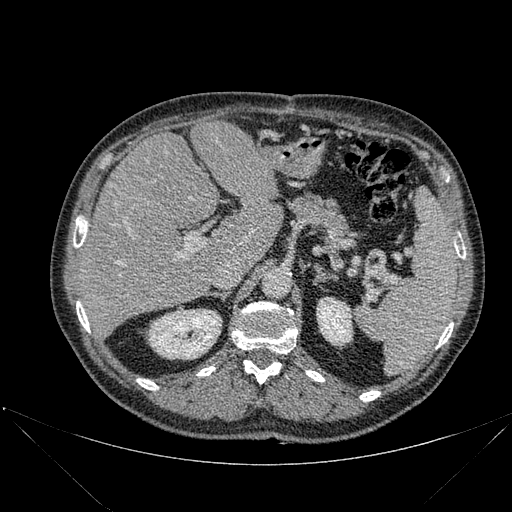 CT image.
10 bone regions are located at {"x1": 232, "y1": 302, "x2": 297, "y2": 353}, {"x1": 360, "y1": 390, "x2": 380, "y2": 401}, {"x1": 455, "y1": 245, "x2": 465, "y2": 258}, {"x1": 243, "y1": 360, "x2": 281, "y2": 383}, {"x1": 197, "y1": 366, "x2": 215, "y2": 375}, {"x1": 436, "y1": 322, "x2": 453, "y2": 348}, {"x1": 76, "y1": 301, "x2": 90, "y2": 332}, {"x1": 306, "y1": 370, "x2": 324, "y2": 381}, {"x1": 136, "y1": 378, "x2": 158, "y2": 390}, {"x1": 73, "y1": 219, "x2": 86, "y2": 247}. 2 kidney regions are located at {"x1": 149, "y1": 309, "x2": 221, "y2": 359}, {"x1": 316, "y1": 297, "x2": 352, "y2": 345}. 2 liver regions appear at {"x1": 77, "y1": 133, "x2": 222, "y2": 337}, {"x1": 191, "y1": 121, "x2": 284, "y2": 273}.